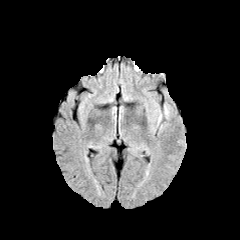
FLAIR MR image.
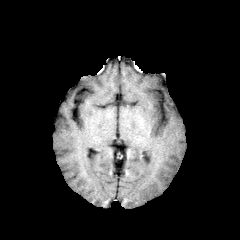
T1-weighted MRI.
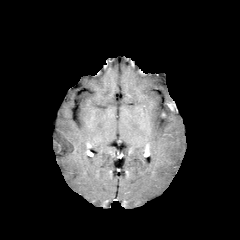
Post-contrast T1-weighted MR image of the same slice.
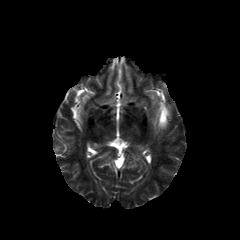
T2-weighted magnetic resonance.
Head, 240x240
{
  "edema": [
    "[148, 106, 174, 129]"
  ]
}